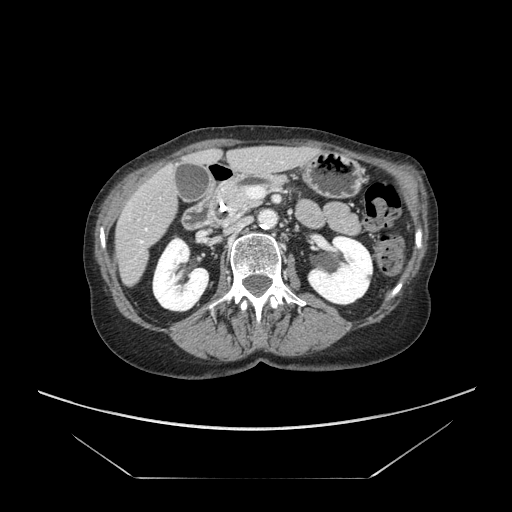

CT image

The pancreas is at [x1=209, y1=174, x2=296, y2=227].